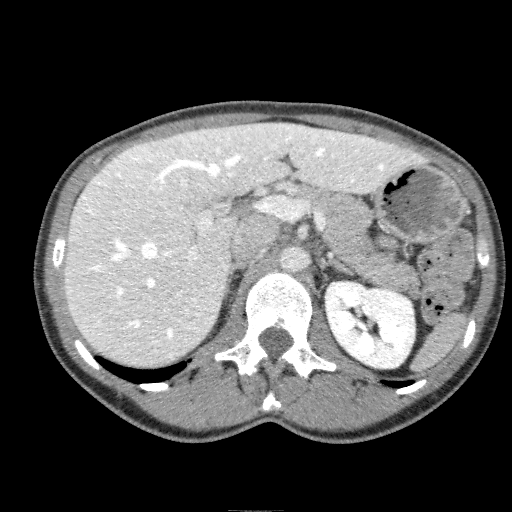

CT.
liver: {"x1": 63, "y1": 121, "x2": 421, "y2": 366} | kidney: {"x1": 326, "y1": 282, "x2": 414, "y2": 367}